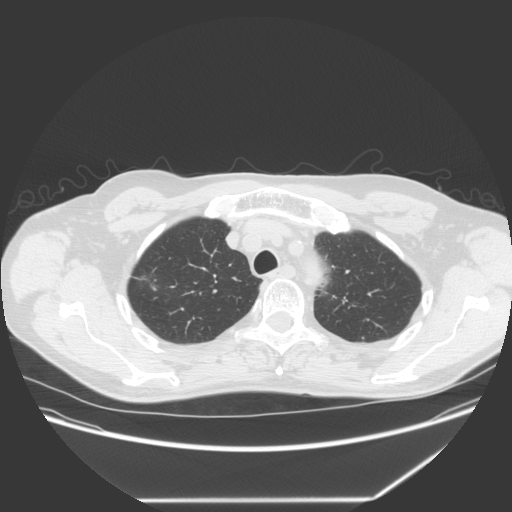
CT scan slice; Chest
Lung tumor = {"x1": 138, "y1": 273, "x2": 158, "y2": 291}.